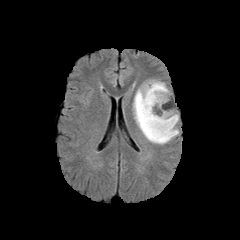
FLAIR MR image.
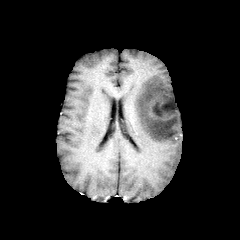
T1-weighted MR image.
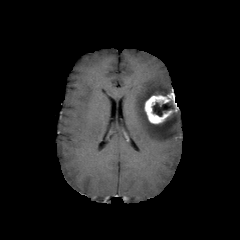
Post-contrast T1-weighted magnetic resonance of the same slice.
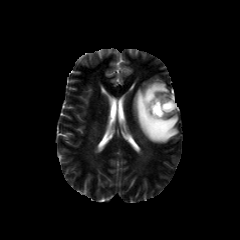
T2-weighted MRI.
Brain.
Edema: bounding box [x1=133, y1=78, x2=179, y2=144].
Enhancing tumor: bounding box [x1=144, y1=89, x2=178, y2=124].
Non-enhancing tumor core: bounding box [x1=153, y1=102, x2=173, y2=116].